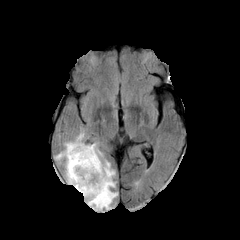
FLAIR MR.
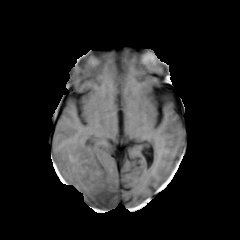
T1-weighted MR of the same slice.
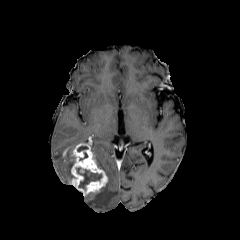
Post-contrast T1-weighted MRI of the same slice.
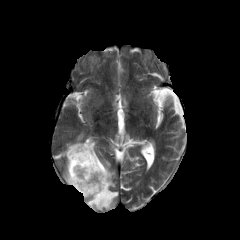
T2-weighted MR of the same slice.
Edema: <box>84,137,117,210</box>, <box>54,131,88,182</box>.
Enhancing tumor: <box>68,137,108,198</box>.
Non-enhancing tumor core: <box>79,170,101,187</box>, <box>68,156,73,179</box>.